FLAIR MRI.
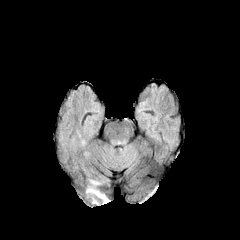
T1-weighted MRI.
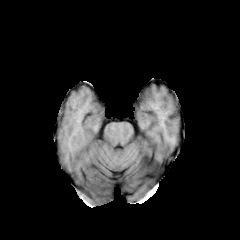
Post-contrast T1-weighted magnetic resonance.
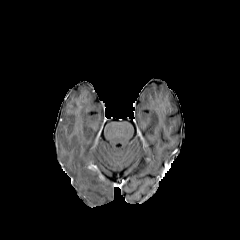
T2-weighted MRI.
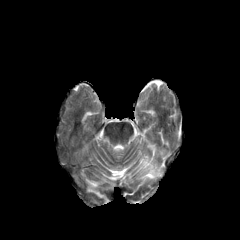
Head | 240x240 px
edema: bbox(86, 179, 108, 203)